Slice index 90, Head
FLAIR MRI.
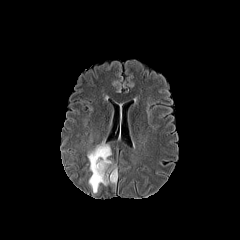
T1-weighted MR image.
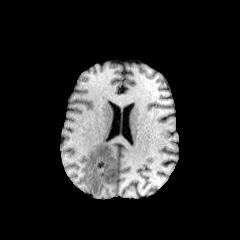
Post-contrast T1-weighted MR.
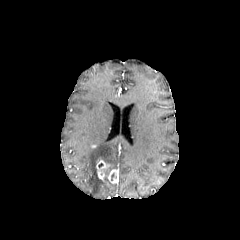
T2-weighted MR.
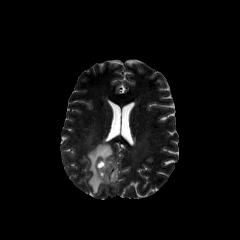
The edema is bounded by x1=86, y1=141, x2=115, y2=193. 2 enhancing tumor regions are located at x1=96, y1=160, x2=110, y2=181; x1=107, y1=170, x2=117, y2=183.